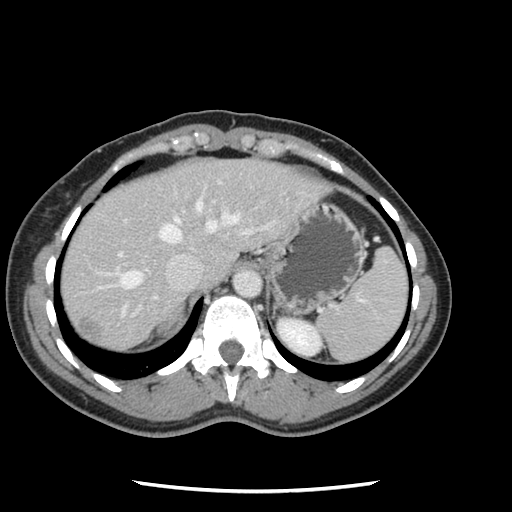

CT image.
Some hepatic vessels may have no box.
Hepatic vessel — (left=207, top=220, right=217, bottom=230), (left=195, top=200, right=201, bottom=210), (left=118, top=253, right=121, bottom=254), (left=221, top=213, right=238, bottom=222), (left=242, top=230, right=250, bottom=232), (left=113, top=270, right=141, bottom=286), (left=159, top=218, right=180, bottom=242).
Liver tumor — (left=74, top=318, right=100, bottom=343).